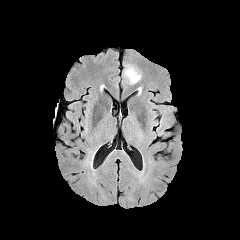
FLAIR MR.
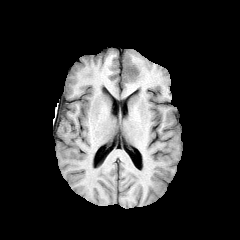
Same slice, T1-weighted MR image.
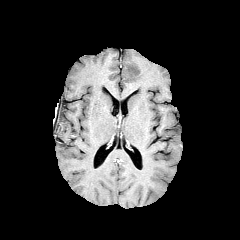
Post-contrast T1-weighted MR image.
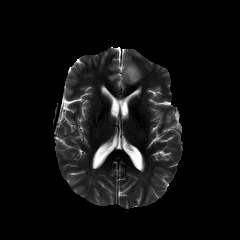
T2-weighted MRI of the same slice.
The edema is located at (x1=124, y1=62, x2=141, y2=84).